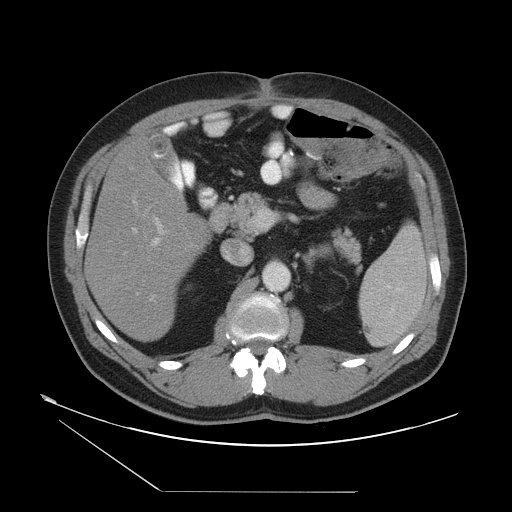 Liver. Image size 512x512. CT slice.

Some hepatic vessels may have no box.
{
  "hepatic_vessel": [
    "<box>132,197,136,206</box>",
    "<box>153,218,165,234</box>",
    "<box>149,296,154,301</box>",
    "<box>132,229,136,232</box>",
    "<box>123,253,125,254</box>",
    "<box>151,238,158,246</box>",
    "<box>144,213,145,216</box>"
  ]
}